FLAIR MR.
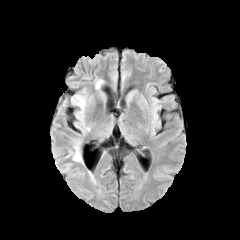
T1-weighted magnetic resonance.
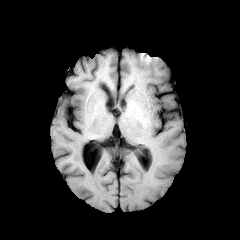
Post-contrast T1-weighted magnetic resonance.
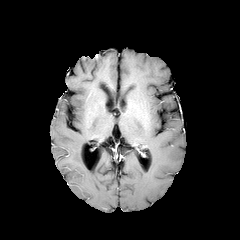
T2-weighted MR.
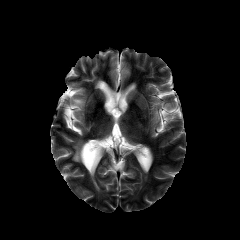
Brain; 240x240 px
<segmentation>
  <edema>left=95, top=79, right=103, bottom=88; left=69, top=138, right=82, bottom=162; left=70, top=91, right=89, bottom=133</edema>
</segmentation>